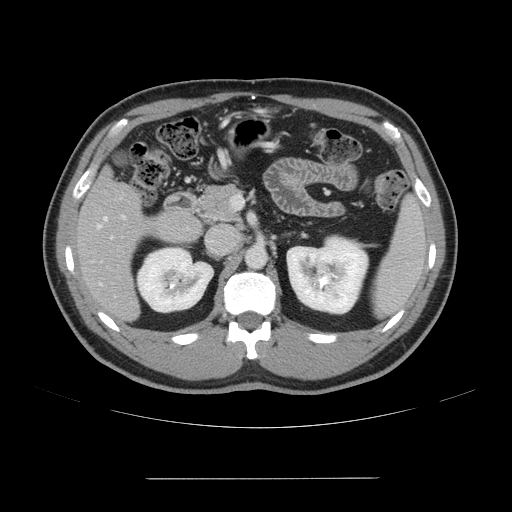 CT scan slice | 512x512 px | Liver
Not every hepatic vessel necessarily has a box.
5 hepatic vessel regions are located at (104, 217, 106, 220), (97, 225, 100, 227), (121, 215, 124, 217), (110, 236, 112, 238), (99, 283, 101, 285).